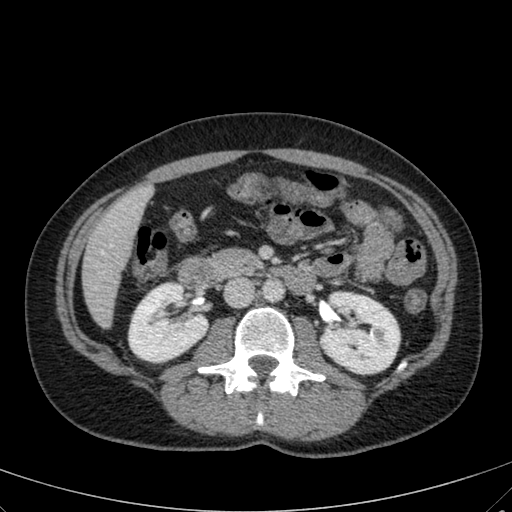 512x512; CT scan slice
{
  "kidney": [
    "[321, 293, 398, 373]",
    "[129, 284, 207, 361]"
  ],
  "liver": [
    "[82, 198, 144, 327]"
  ]
}